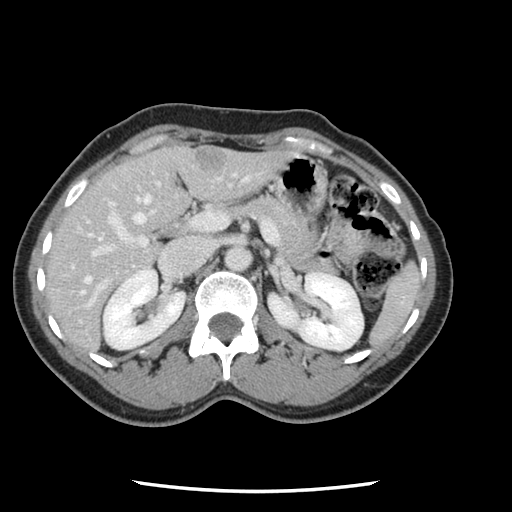

CT.

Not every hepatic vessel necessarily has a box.
The liver tumor is at bbox=[194, 152, 227, 172]. 15 hepatic vessel regions appear at bbox=[98, 236, 101, 239]; bbox=[97, 282, 105, 288]; bbox=[136, 195, 149, 202]; bbox=[85, 276, 90, 281]; bbox=[85, 294, 94, 306]; bbox=[244, 177, 247, 180]; bbox=[133, 213, 144, 222]; bbox=[207, 207, 208, 209]; bbox=[135, 236, 146, 245]; bbox=[108, 212, 131, 240]; bbox=[87, 233, 89, 235]; bbox=[110, 203, 114, 208]; bbox=[81, 290, 83, 293]; bbox=[91, 247, 108, 256]; bbox=[156, 182, 158, 184].